FLAIR magnetic resonance.
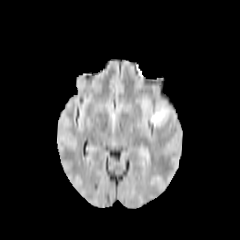
T1-weighted magnetic resonance.
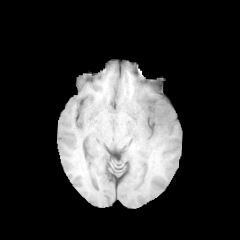
Post-contrast T1-weighted MRI.
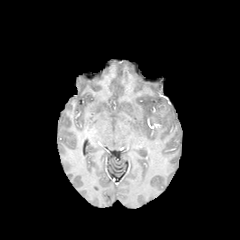
T2-weighted MR image.
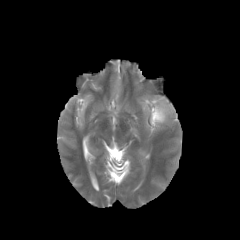
Brain.
Edema: box=[152, 99, 172, 128].